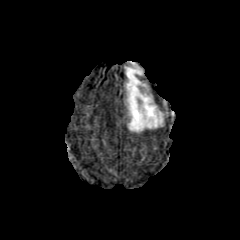
FLAIR magnetic resonance.
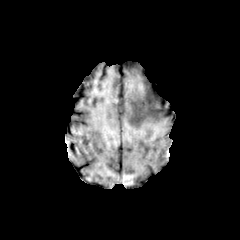
T1-weighted MRI.
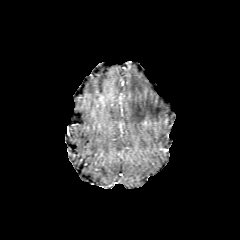
Post-contrast T1-weighted MR.
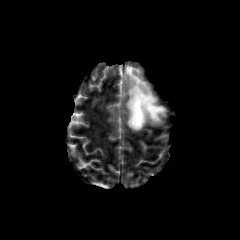
T2-weighted MR image.
Head
edema:
  - l=124, t=64, r=163, b=132